FLAIR MR image.
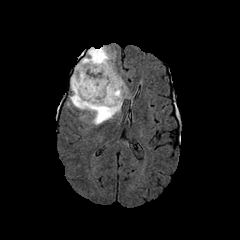
T1-weighted MR image.
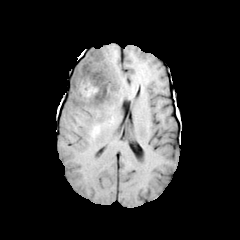
Post-contrast T1-weighted magnetic resonance.
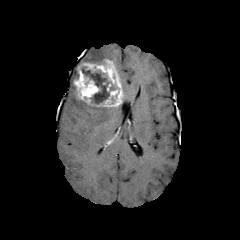
T2-weighted magnetic resonance.
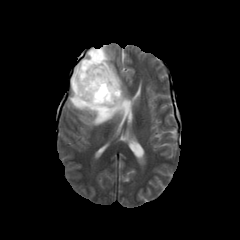
Findings:
- edema: <bbox>84, 46, 113, 62</bbox>, <bbox>67, 75, 122, 125</bbox>
- enhancing tumor: <bbox>72, 59, 122, 106</bbox>
- non-enhancing tumor core: <bbox>82, 68, 108, 103</bbox>